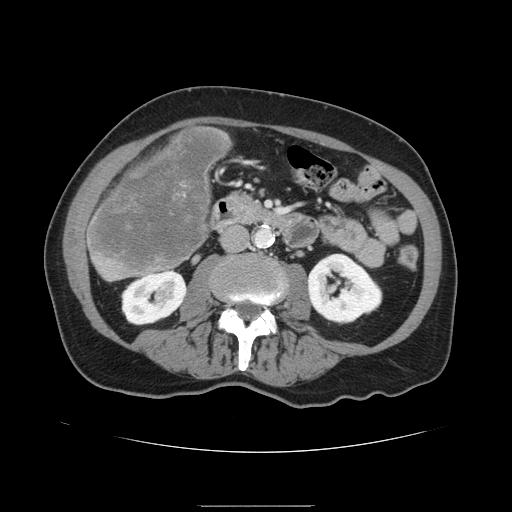 512x512, Computed tomography

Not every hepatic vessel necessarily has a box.
- liver tumor: [91, 129, 227, 272]